512x512; Computed tomography

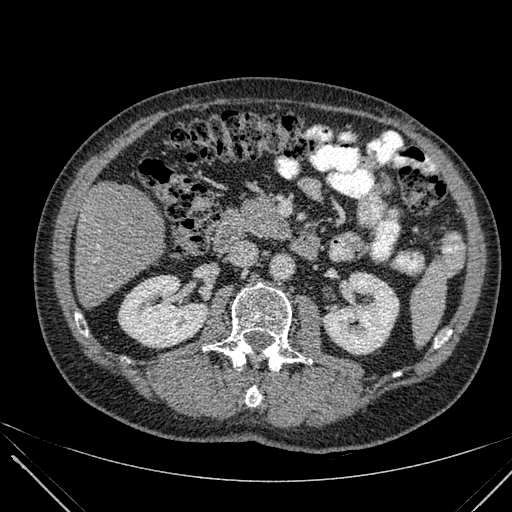
<segmentation>
  <liver>x1=75, y1=182, x2=163, y2=307</liver>
  <kidney>x1=324, y1=273, x2=398, y2=353; x1=119, y1=276, x2=207, y2=347</kidney>
</segmentation>